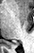

Medial temporal lobe | MRI
Segmented structures:
* posterior hippocampus: box=[15, 44, 19, 45]